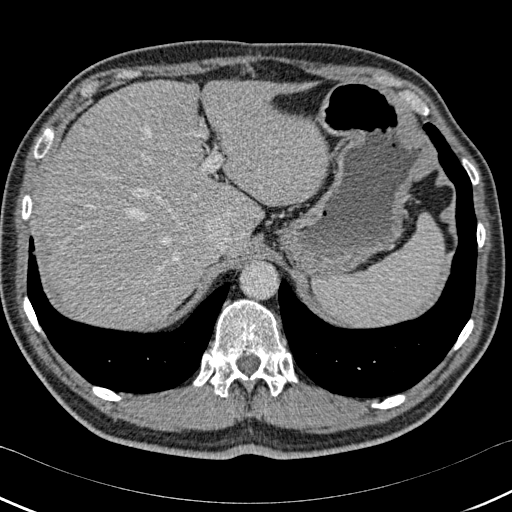 CT image. Liver.

Lung = {"x1": 278, "y1": 122, "x2": 477, "y2": 399}, {"x1": 27, "y1": 236, "x2": 232, "y2": 394}.
Bone = {"x1": 454, "y1": 319, "x2": 473, "y2": 349}, {"x1": 477, "y1": 223, "x2": 485, "y2": 247}, {"x1": 193, "y1": 300, "x2": 297, "y2": 397}, {"x1": 462, "y1": 159, "x2": 478, "y2": 184}, {"x1": 23, "y1": 297, "x2": 40, "y2": 331}, {"x1": 34, "y1": 129, "x2": 53, "y2": 158}, {"x1": 372, "y1": 395, "x2": 404, "y2": 408}, {"x1": 93, "y1": 387, "x2": 120, "y2": 400}, {"x1": 22, "y1": 195, "x2": 31, "y2": 219}.
Liver = {"x1": 40, "y1": 80, "x2": 327, "y2": 329}.